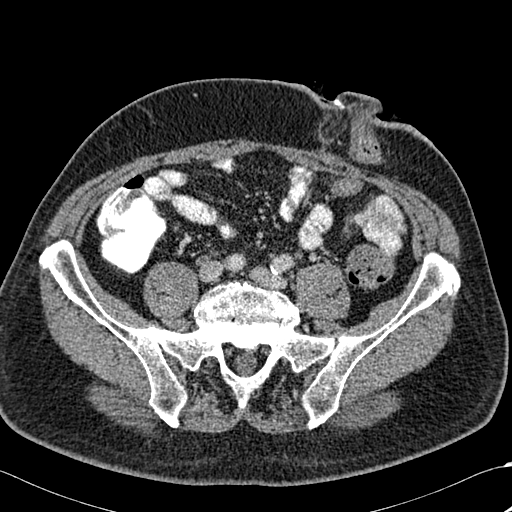
Image size 512x512. Computed tomography.
bone:
  - region(40, 240, 459, 428)